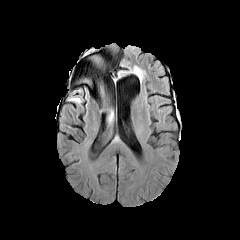
FLAIR MRI.
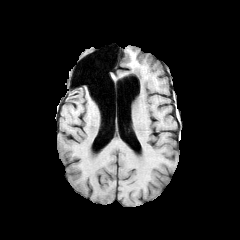
T1-weighted MR of the same slice.
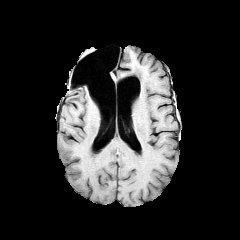
Post-contrast T1-weighted magnetic resonance.
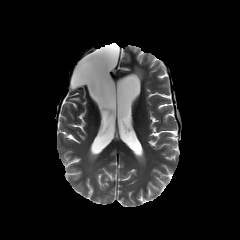
Same slice, T2-weighted MRI.
Image size 240x240; Brain
Edema at [x1=70, y1=96, x2=83, y2=103], [x1=99, y1=81, x2=113, y2=123].